Slice index 129; CT image 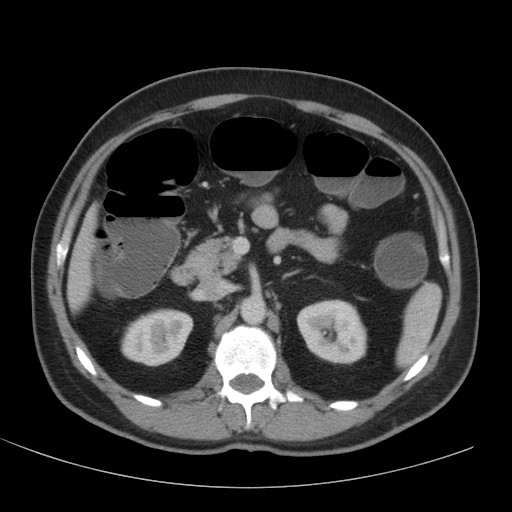
The liver is bounded by <box>68,207,94,304</box>. 2 kidney regions appear at <box>297,300,366,363</box>, <box>122,310,192,365</box>.